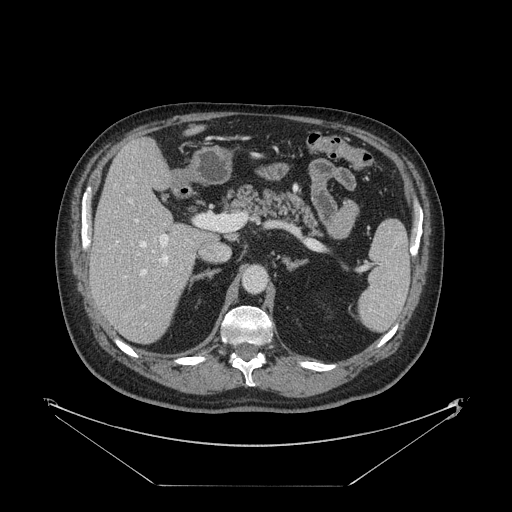 Liver, Image size 512x512, CT
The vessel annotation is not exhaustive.
Hepatic vessel = [163,254,167,260], [134,219,136,221], [160,234,167,246], [128,199,130,201].